Head, Image size 240x240, Field of view 240x240 mm
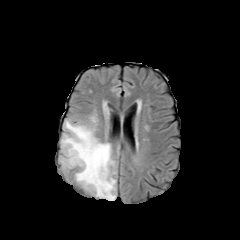
FLAIR MR image.
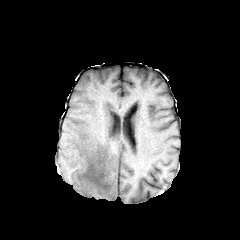
T1-weighted MR image.
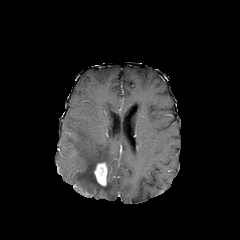
Post-contrast T1-weighted magnetic resonance of the same slice.
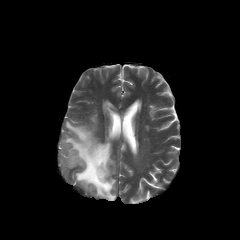
Same slice, T2-weighted magnetic resonance.
{
  "non-enhancing_tumor_core": [
    "(84,156,110,195)"
  ],
  "enhancing_tumor": [
    "(94,162,107,185)"
  ],
  "edema": [
    "(60,117,116,200)"
  ]
}